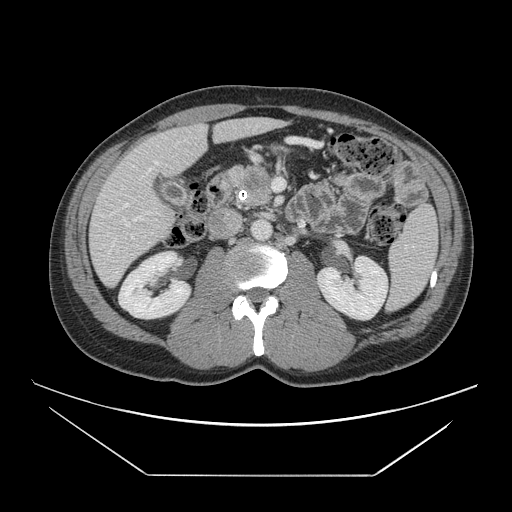
CT image; Abdomen
pancreatic_tumor:
  - region(244, 172, 261, 190)
pancreas:
  - region(236, 169, 270, 207)